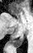 MRI. {
  "posterior_hippocampus": [
    "bbox(11, 33, 24, 47)"
  ]
}